Slice 18 of 51; CT scan slice

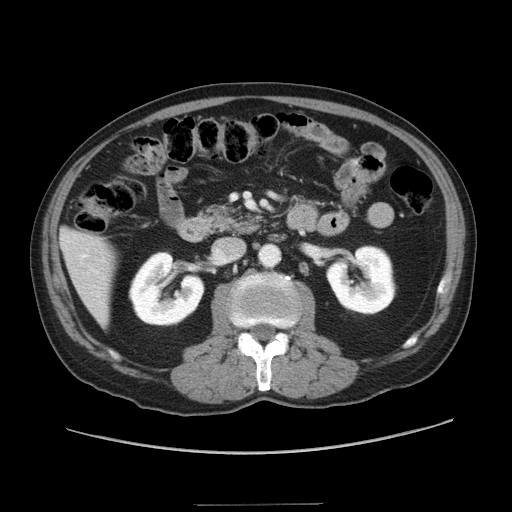
<segmentation>
  <pancreas>left=205, top=206, right=263, bottom=232</pancreas>
</segmentation>